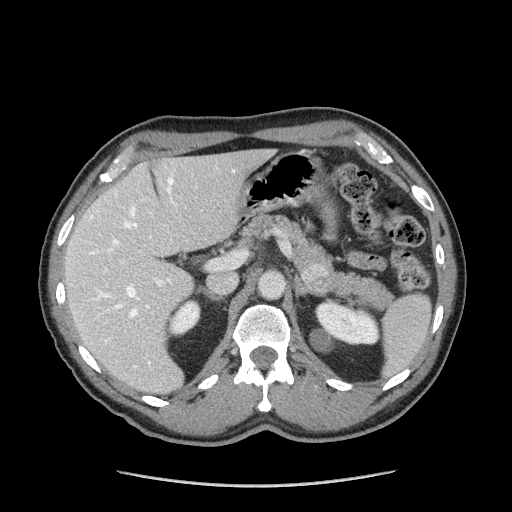 Image size 512x512, CT scan slice
The pancreatic tumor is bounded by <bbox>302, 264, 330, 291</bbox>. The pancreas appears at <bbox>241, 215, 392, 310</bbox>.